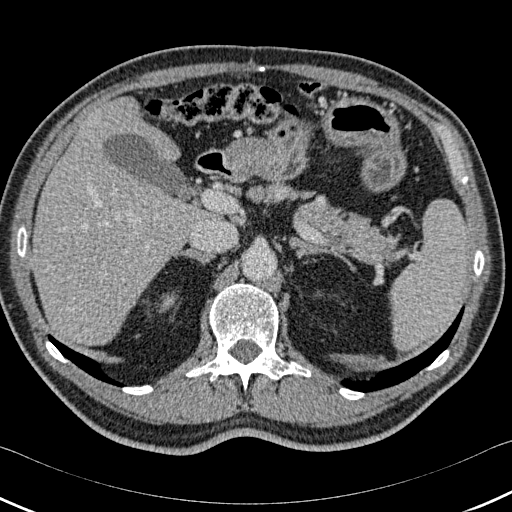 CT.

{"liver": [{"x1": 166, "y1": 140, "x2": 173, "y2": 158}, {"x1": 34, "y1": 97, "x2": 204, "y2": 344}], "bone": [{"x1": 474, "y1": 250, "x2": 484, "y2": 275}, {"x1": 122, "y1": 385, "x2": 152, "y2": 395}, {"x1": 339, "y1": 388, "x2": 363, "y2": 399}, {"x1": 186, "y1": 284, "x2": 310, "y2": 389}, {"x1": 17, "y1": 226, "x2": 27, "y2": 257}, {"x1": 427, "y1": 350, "x2": 448, "y2": 370}, {"x1": 46, "y1": 341, "x2": 67, "y2": 362}], "lung": [{"x1": 340, "y1": 306, "x2": 464, "y2": 392}, {"x1": 60, "y1": 345, "x2": 126, "y2": 386}]}